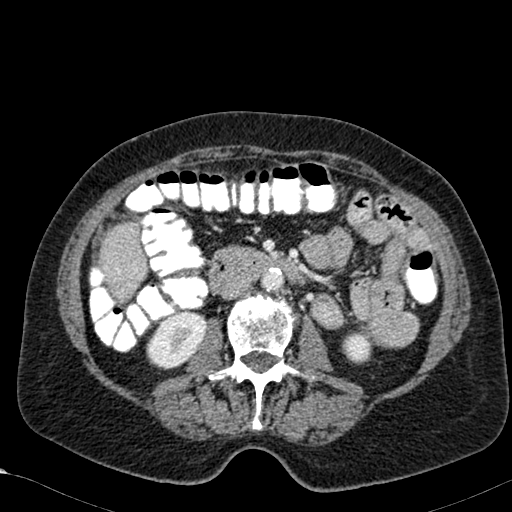 Computed tomography. Liver.
<segmentation>
  <liver>region(101, 222, 146, 299)</liver>
  <kidney>region(343, 332, 370, 361); region(147, 305, 207, 368)</kidney>
</segmentation>